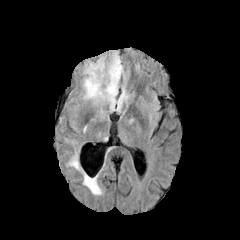
FLAIR MR image.
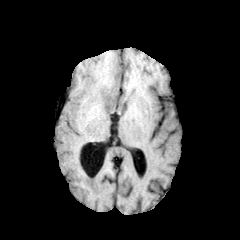
T1-weighted magnetic resonance.
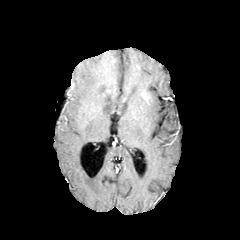
Post-contrast T1-weighted MR of the same slice.
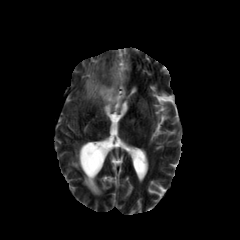
T2-weighted MR image.
edema: (83,53,128,112), (67,149,102,195) | non-enhancing tumor core: (104,86,116,101)